Pelvis, Field of view 335 mm wide, 1.00 mm slice spacing, Computed tomography
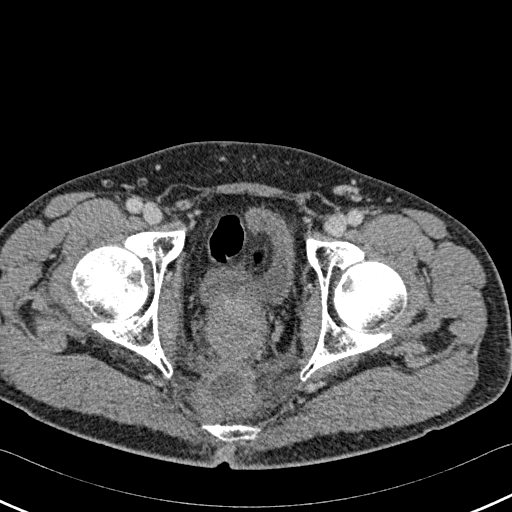

{
  "urinary_bladder": [
    "<bbox>199, 213, 294, 314</bbox>"
  ],
  "bone": [
    "<bbox>300, 239, 406, 380</bbox>",
    "<bbox>71, 230, 184, 377</bbox>",
    "<bbox>203, 425, 259, 442</bbox>"
  ]
}